Image size 512x512 | Computed tomography | Slice 521/751 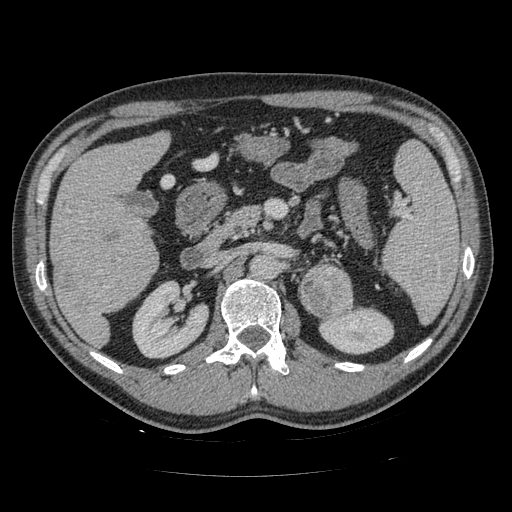 <segmentation>
  <pancreas>225:205:259:235</pancreas>
  <pancreatic_tumor>300:264:353:318</pancreatic_tumor>
</segmentation>